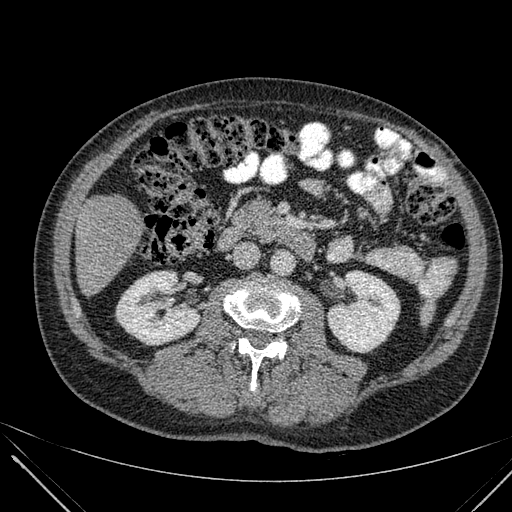

CT.
<segmentation>
  <kidney><bbox>328, 271, 399, 351</bbox>, <bbox>117, 271, 199, 344</bbox></kidney>
  <liver><bbox>76, 195, 142, 294</bbox></liver>
</segmentation>